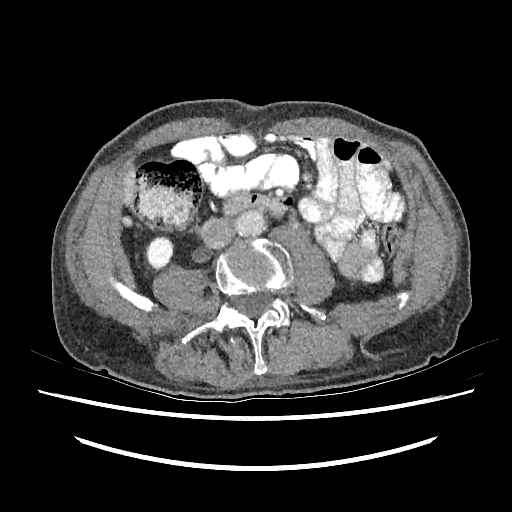 Computed tomography | Abdomen | 512x512 px
<segmentation>
  <kidney>region(147, 238, 171, 267)</kidney>
  <liver>region(124, 166, 134, 203)</liver>
</segmentation>